Slice 119/143 | Computed tomography

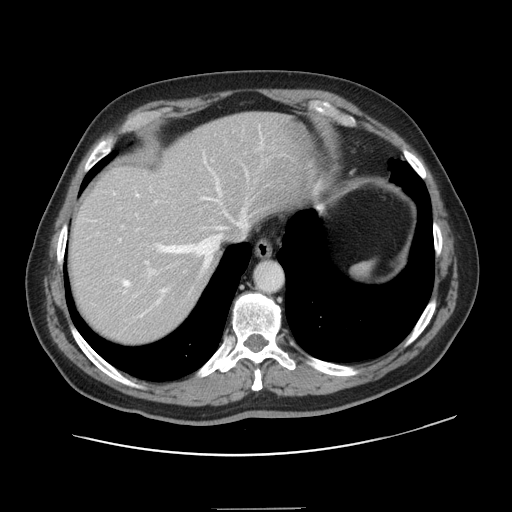

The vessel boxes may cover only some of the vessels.
Most prominent 15 of 16 hepatic vessel regions — box(155, 300, 158, 303); box(150, 270, 154, 273); box(160, 289, 165, 293); box(156, 244, 192, 252); box(223, 210, 224, 212); box(237, 222, 241, 223); box(123, 281, 128, 286); box(205, 262, 206, 266); box(219, 227, 226, 229); box(200, 198, 219, 201); box(216, 178, 220, 193); box(136, 194, 138, 195); box(204, 238, 208, 240); box(204, 155, 204, 160); box(146, 261, 148, 263).